CT slice, Slice index 46
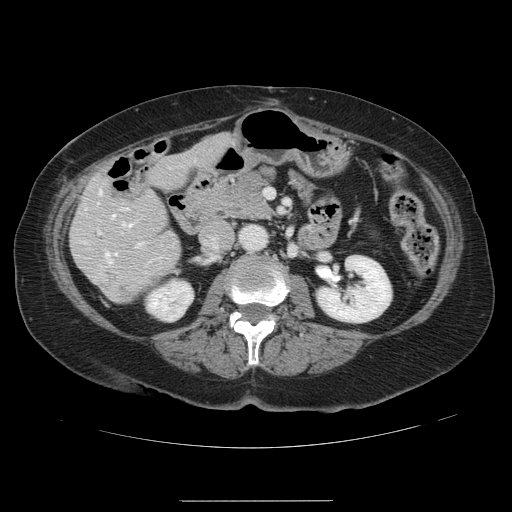
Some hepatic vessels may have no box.
7 hepatic vessel regions appear at (111, 214, 114, 217), (105, 252, 116, 262), (122, 222, 131, 226), (136, 242, 142, 246), (98, 232, 99, 233), (122, 207, 127, 210), (98, 189, 101, 194).